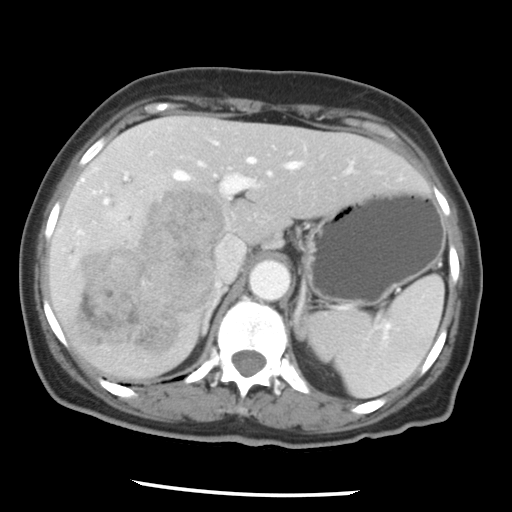

Liver, CT scan slice
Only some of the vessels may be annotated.
Hepatic vessel at 218, 237, 243, 277; 92, 189, 102, 193; 289, 162, 300, 169; 82, 177, 84, 182; 172, 169, 190, 180; 268, 171, 270, 174; 221, 174, 254, 193; 247, 156, 255, 163.
Liver tumor at 72, 185, 230, 360.